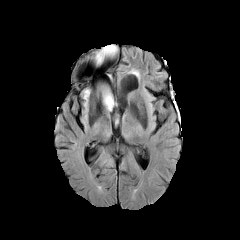
FLAIR MR.
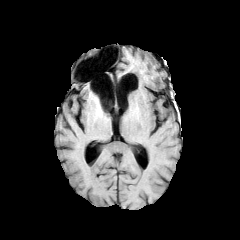
T1-weighted MR.
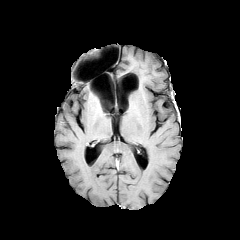
Same slice, post-contrast T1-weighted MR.
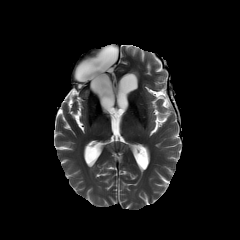
T2-weighted MR of the same slice.
Head | Image size 240x240
<segmentation>
  <edema>101 90 114 113, 104 45 116 53</edema>
</segmentation>